512x512 px | CT slice
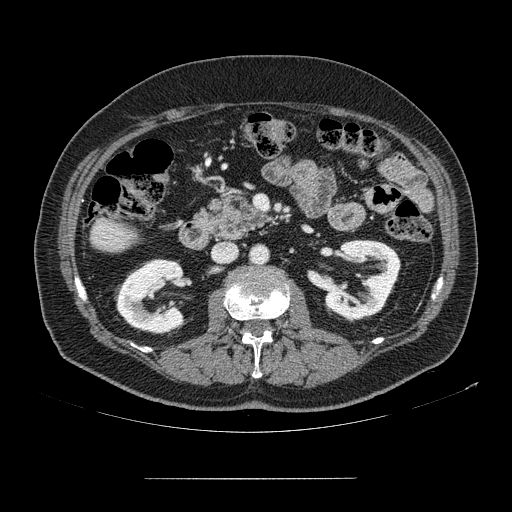

pancreas: (214,196,269,241)